Liver. CT slice.

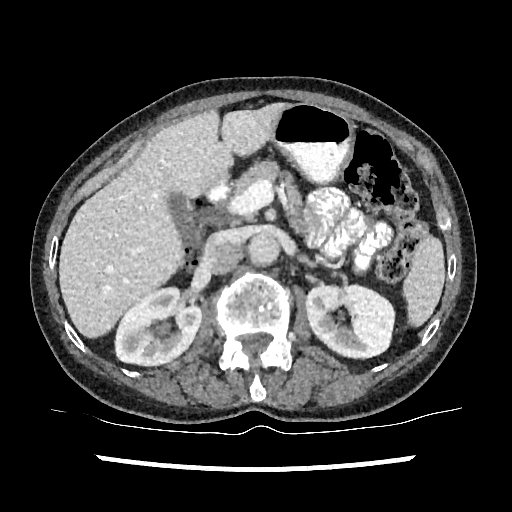 kidney:
  - bbox(307, 286, 393, 356)
  - bbox(116, 289, 200, 364)
liver:
  - bbox(61, 103, 288, 337)